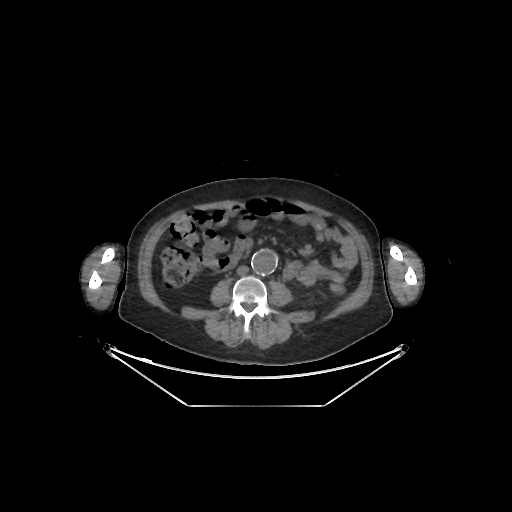 512x512 | Computed tomography

5 bone regions appear at 89:271:101:289, 405:264:416:285, 390:246:402:260, 230:276:269:334, 100:248:114:265.